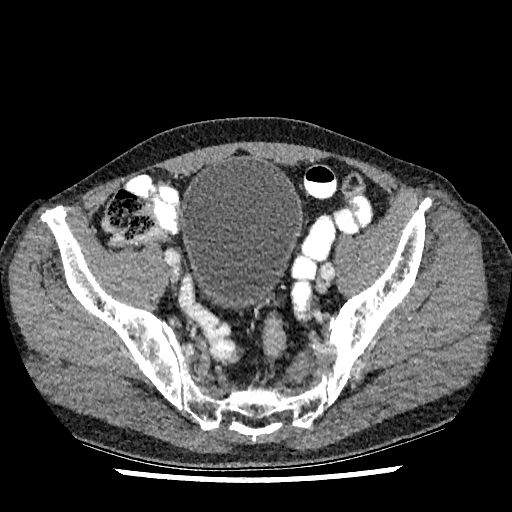 Pelvis | CT image
{"urinary_bladder": ["left=180, top=159, right=299, bottom=310"]}